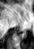 MR
The posterior hippocampus lies within box=[17, 31, 26, 40].